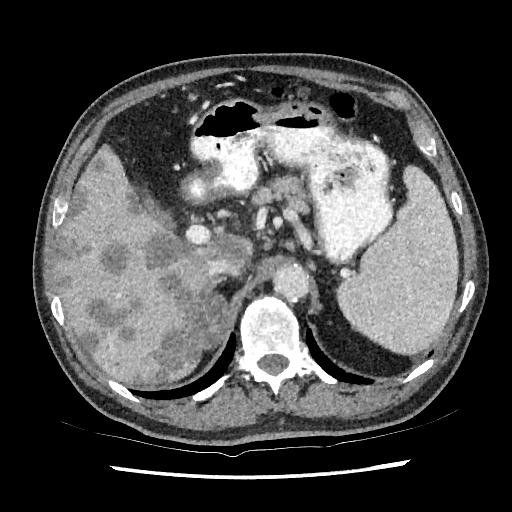 CT scan slice
liver:
  - bbox=[231, 235, 251, 268]
  - bbox=[58, 145, 216, 382]
  - bbox=[166, 358, 198, 381]
focal_liver_lesion:
  - bbox=[146, 325, 199, 382]
  - bbox=[98, 241, 129, 275]
  - bbox=[105, 226, 112, 233]
  - bbox=[126, 194, 144, 215]
  - bbox=[133, 375, 141, 382]
  - bbox=[66, 188, 88, 221]
  - bbox=[58, 268, 74, 290]
  - bbox=[59, 244, 87, 262]
  - bbox=[146, 230, 198, 268]
  - bbox=[94, 160, 102, 171]
  - bbox=[79, 297, 135, 351]
  - bbox=[211, 235, 247, 263]
  - bbox=[156, 271, 197, 315]
  - bbox=[142, 330, 153, 342]